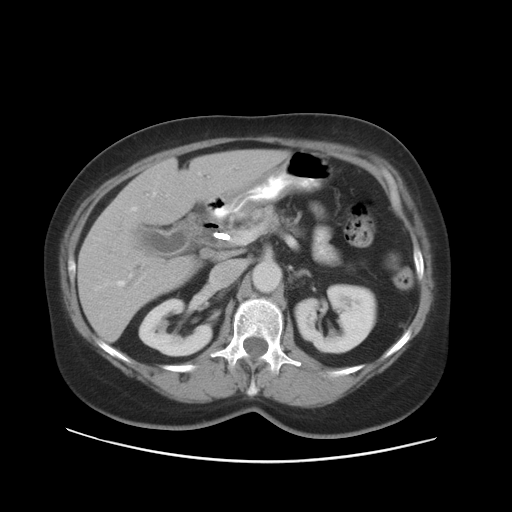
Abdomen. Computed tomography. 512x512.

The pancreas is bounded by <bbox>201, 205, 282, 246</bbox>.